CT image

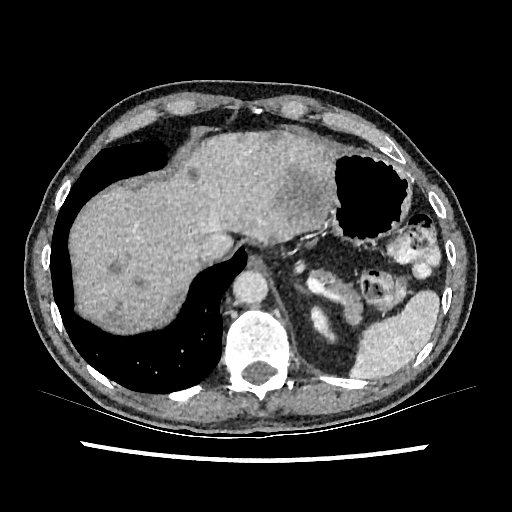 {"liver_lesion": [{"x1": 107, "y1": 251, "x2": 131, "y2": 275}, {"x1": 133, "y1": 275, "x2": 146, "y2": 289}, {"x1": 263, "y1": 132, "x2": 281, "y2": 145}, {"x1": 322, "y1": 150, "x2": 331, "y2": 161}, {"x1": 169, "y1": 290, "x2": 185, "y2": 308}, {"x1": 268, "y1": 233, "x2": 278, "y2": 241}, {"x1": 186, "y1": 167, "x2": 200, "y2": 181}, {"x1": 272, "y1": 163, "x2": 332, "y2": 228}, {"x1": 234, "y1": 134, "x2": 249, "y2": 147}, {"x1": 102, "y1": 301, "x2": 135, "y2": 330}], "kidney": [{"x1": 312, "y1": 309, "x2": 327, "y2": 335}], "liver": [{"x1": 74, "y1": 132, "x2": 333, "y2": 329}]}